FLAIR MR.
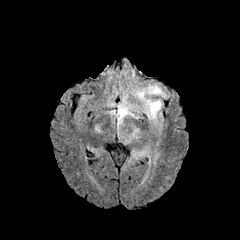
T1-weighted magnetic resonance.
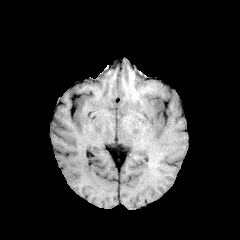
Post-contrast T1-weighted MR.
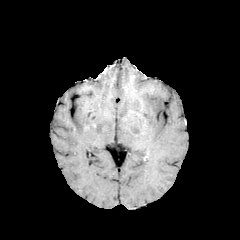
T2-weighted MR image.
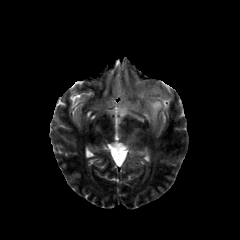
edema: (120,108,128,117), (136,84,166,120)